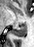

Image size 34x47, Hippocampus, MR

Posterior hippocampus: bounding box (x1=13, y1=24, x2=26, y2=36).